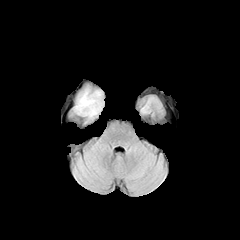
FLAIR MRI.
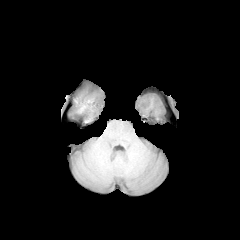
T1-weighted magnetic resonance.
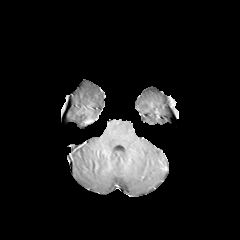
Post-contrast T1-weighted magnetic resonance of the same slice.
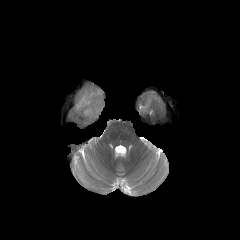
T2-weighted MR of the same slice.
Head
Edema = bbox=[74, 87, 103, 118].